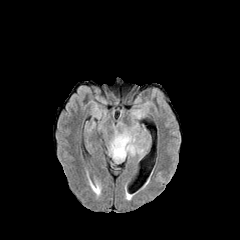
FLAIR magnetic resonance.
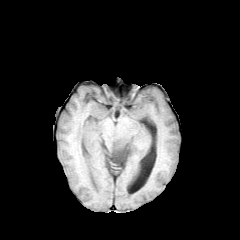
T1-weighted MRI.
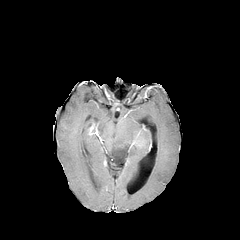
Same slice, post-contrast T1-weighted MR image.
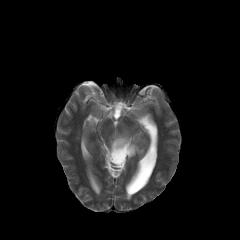
Same slice, T2-weighted MR image.
The edema is at <bbox>107, 121, 148, 164</bbox>.